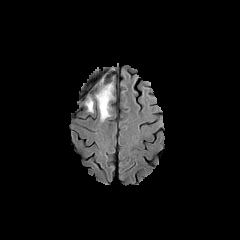
FLAIR MR.
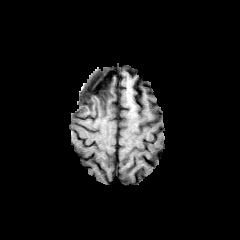
T1-weighted MR image.
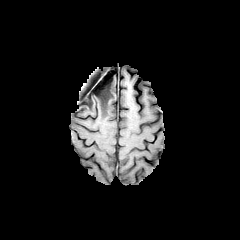
Post-contrast T1-weighted magnetic resonance of the same slice.
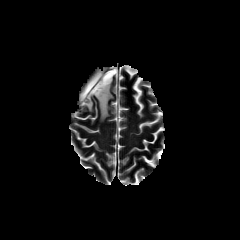
T2-weighted MR.
Head; 240x240
Non-enhancing tumor core at (x1=91, y1=78, x2=109, y2=95).
Edema at (x1=83, y1=82, x2=113, y2=121).